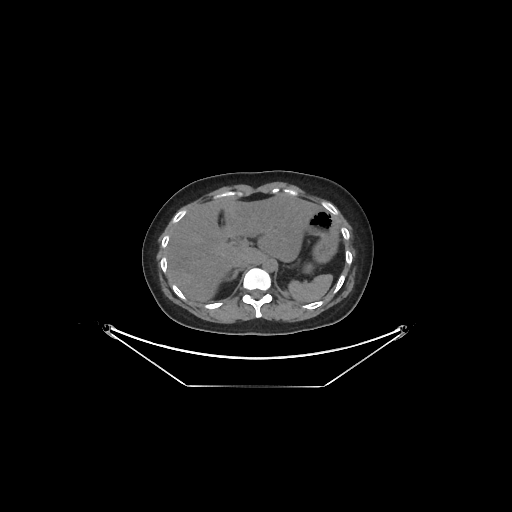

Liver | CT
2 liver regions are bounded by (left=164, top=193, right=321, bottom=298), (left=325, top=215, right=345, bottom=260).